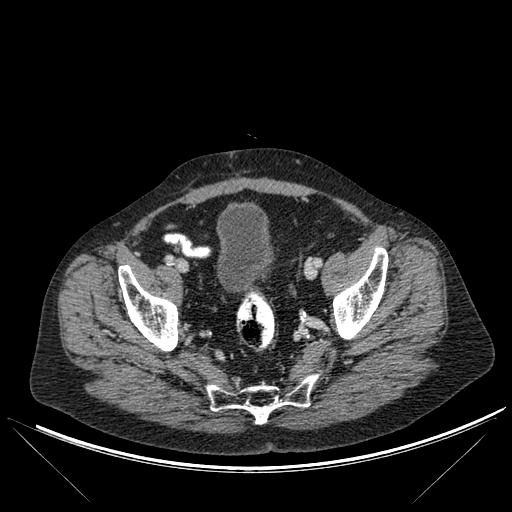
512x512. Pelvis. CT.

Urinary bladder — [216,204,274,293].
Bone — [207,374,318,424], [118,265,177,351], [333,247,388,339].